Computed tomography, Image width 426 mm, Image size 512x512

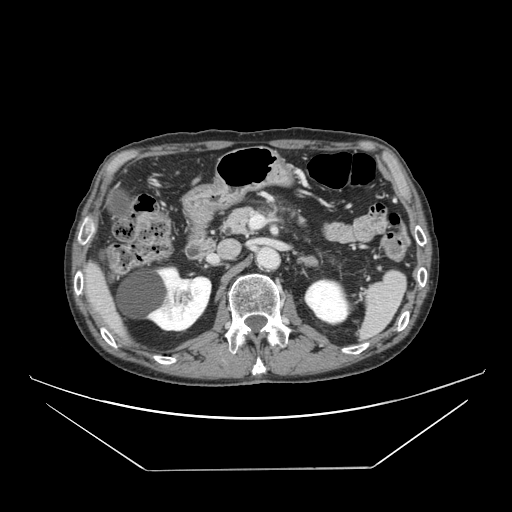 * pancreas: (left=219, top=204, right=260, bottom=237)